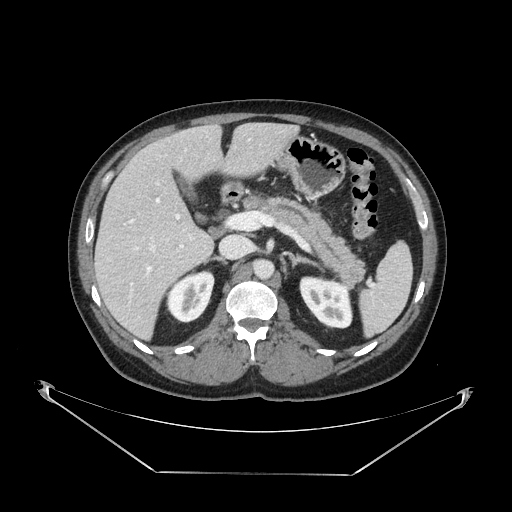
Image size 512x512. CT. <segmentation>
  <pancreatic_tumor>(x1=259, y1=199, x2=267, y2=207)</pancreatic_tumor>
  <pancreas>(x1=263, y1=196, x2=366, y2=289)</pancreas>
</segmentation>